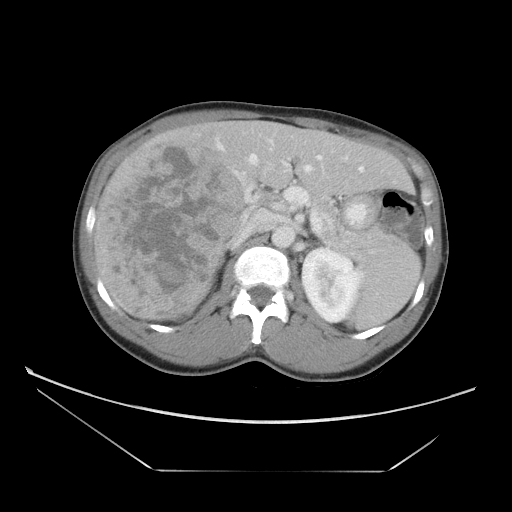 Liver, CT scan slice
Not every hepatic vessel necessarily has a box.
The liver tumor is at x1=94, y1=123, x2=247, y2=319. 6 hepatic vessel regions appear at x1=282, y1=161, x2=289, y2=165; x1=304, y1=166, x2=311, y2=170; x1=248, y1=153, x2=258, y2=162; x1=269, y1=141, x2=273, y2=149; x1=247, y1=188, x2=249, y2=191; x1=317, y1=156, x2=321, y2=158.